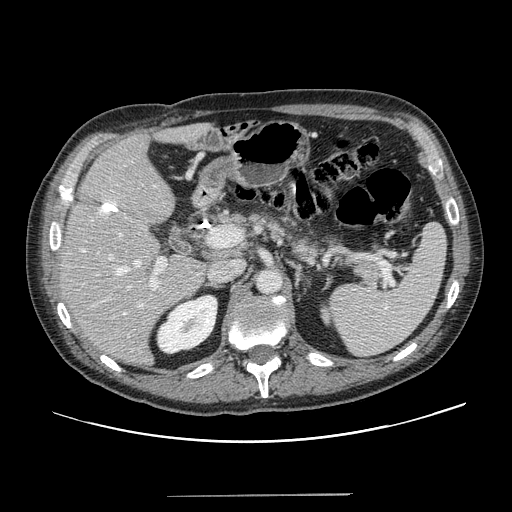 CT
Pancreas: (left=345, top=256, right=384, bottom=287), (left=181, top=204, right=332, bottom=267).